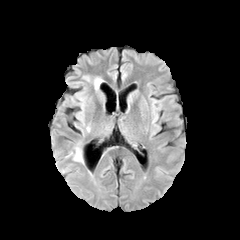
FLAIR magnetic resonance.
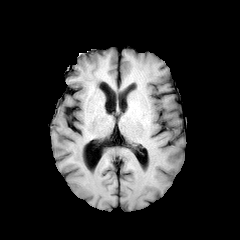
T1-weighted MR image of the same slice.
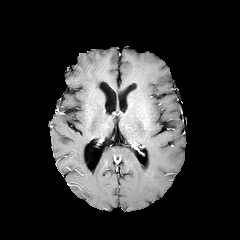
Post-contrast T1-weighted magnetic resonance of the same slice.
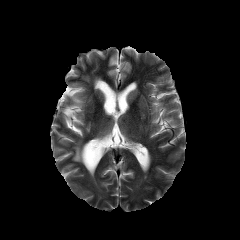
Same slice, T2-weighted MR.
edema: {"x1": 83, "y1": 76, "x2": 103, "y2": 91}, {"x1": 72, "y1": 91, "x2": 86, "y2": 126}, {"x1": 70, "y1": 142, "x2": 83, "y2": 164}